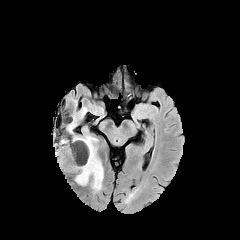
FLAIR MRI.
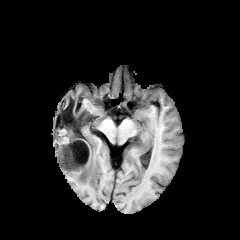
Same slice, T1-weighted MR image.
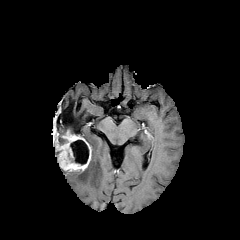
Same slice, post-contrast T1-weighted MRI.
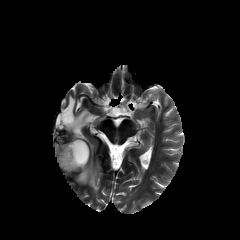
T2-weighted magnetic resonance.
Brain
enhancing_tumor:
  - x1=56, y1=130, x2=90, y2=171
edema:
  - x1=68, y1=97, x2=103, y2=190
non-enhancing_tumor_core:
  - x1=53, y1=128, x2=63, y2=148
  - x1=62, y1=120, x2=75, y2=140
  - x1=70, y1=139, x2=91, y2=165